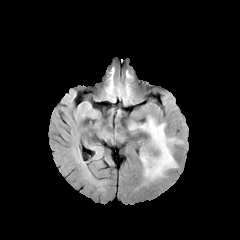
FLAIR MRI.
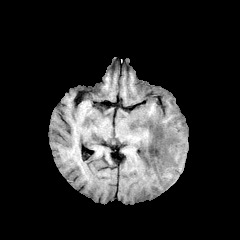
T1-weighted magnetic resonance.
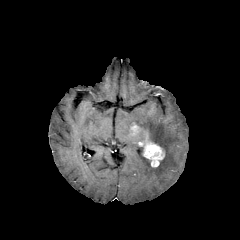
Post-contrast T1-weighted MR image of the same slice.
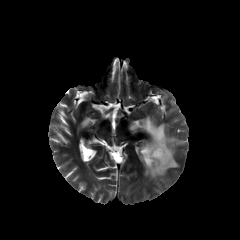
Same slice, T2-weighted MRI.
The enhancing tumor is bounded by 143:142:164:166. The edema is bounded by 129:115:183:179.